Head, Slice index 36
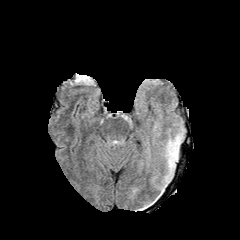
FLAIR MR.
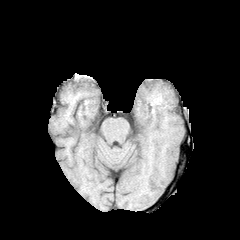
Same slice, T1-weighted MR image.
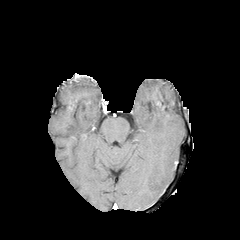
Post-contrast T1-weighted MRI.
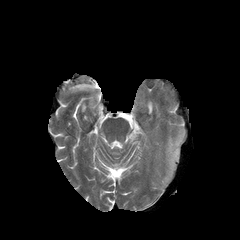
T2-weighted MRI of the same slice.
edema:
  - (168, 140, 179, 167)